Magnetic resonance 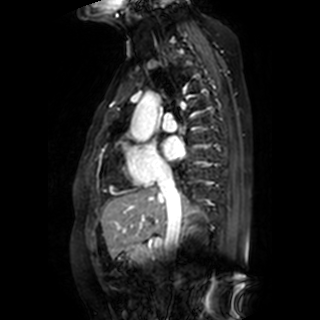
The left atrium is at 163, 136, 183, 159.